Slice 91/155. Head. 240x240.
FLAIR MR image.
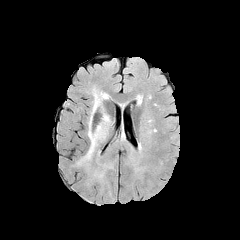
T1-weighted MRI.
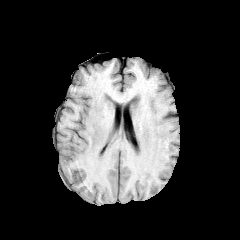
Post-contrast T1-weighted magnetic resonance.
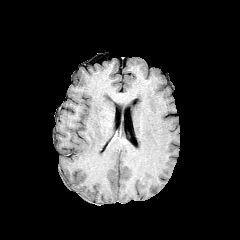
T2-weighted MRI.
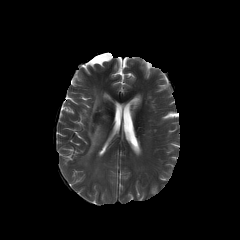
2 edema regions are bounded by 99, 91, 110, 99; 76, 85, 109, 165.